CT, Abdomen, 512x512

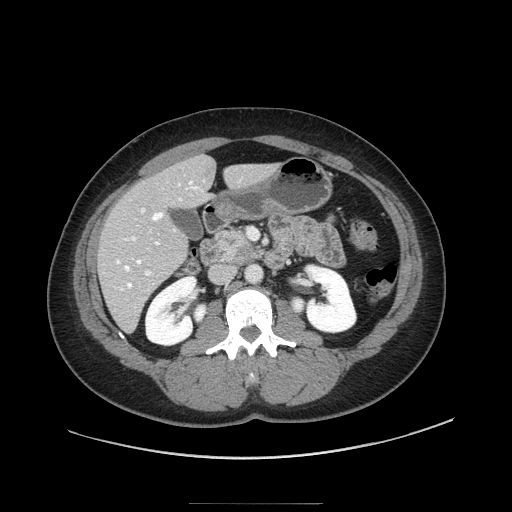

The pancreas is at x1=215, y1=228, x2=263, y2=266. The pancreatic tumor is bounded by x1=228, y1=236, x2=258, y2=263.